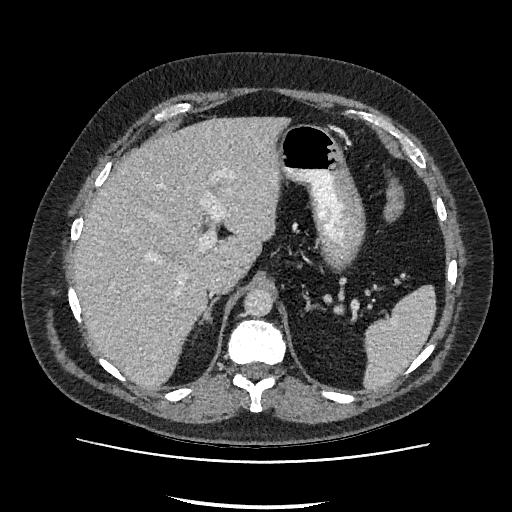

CT image

{"liver": ["75 118 286 387"]}